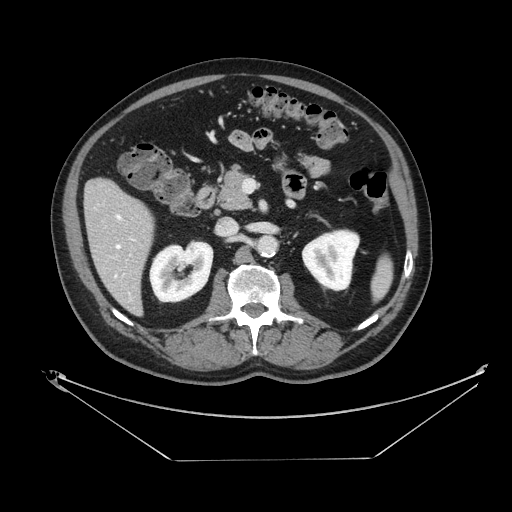

512x512, CT image
The pancreas is located at x1=220, y1=171, x2=250, y2=209.